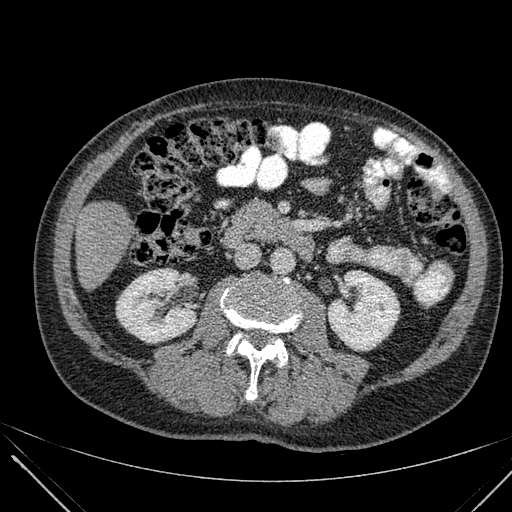

CT image. kidney:
  - (328,271,398,350)
  - (116,269,195,342)
liver:
  - (76,201,137,289)